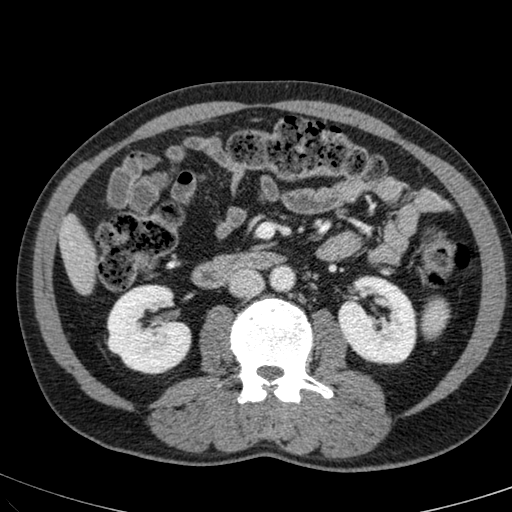 CT slice

Kidney: bounding box left=108, top=286, right=189, bottom=372; left=339, top=278, right=414, bottom=361.
Liver: bounding box left=59, top=215, right=94, bottom=289.